Image size 512x512. Computed tomography.

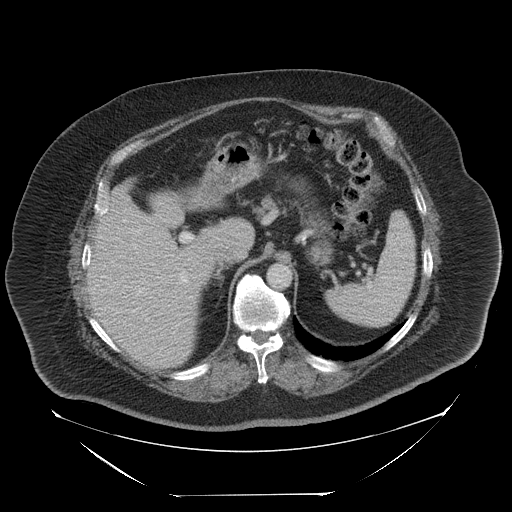

Annotated regions:
• spleen: region(326, 214, 415, 326)